CT scan slice; Image width 350 mm 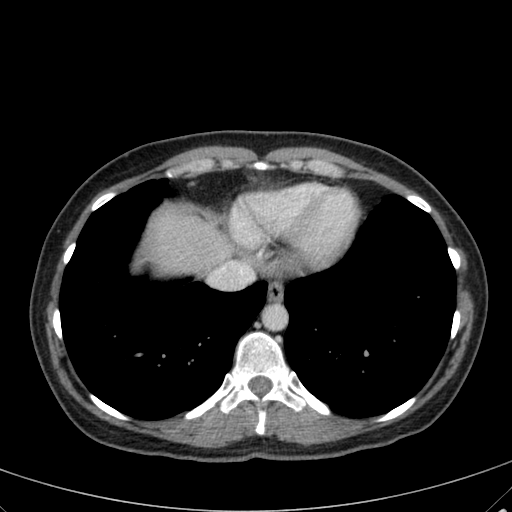

* liver: (139, 205, 248, 283)